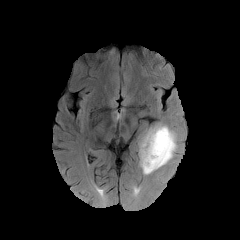
FLAIR MR image.
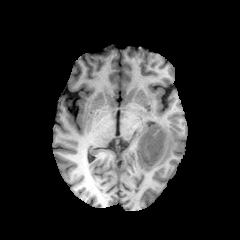
T1-weighted MR image.
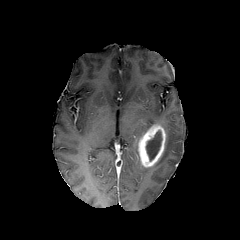
Post-contrast T1-weighted MR.
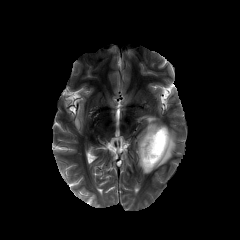
T2-weighted MR image of the same slice.
Findings:
- enhancing tumor: box(138, 124, 166, 167)
- non-enhancing tumor core: box(146, 130, 162, 161)
- edema: box(137, 122, 177, 175)